Slice index 124, 240x240, Brain
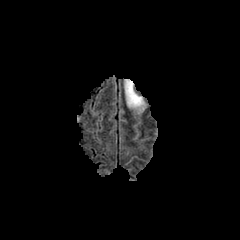
FLAIR MR.
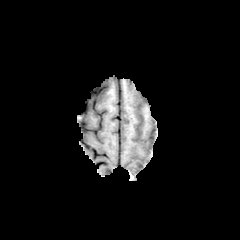
T1-weighted magnetic resonance of the same slice.
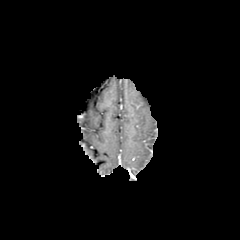
Post-contrast T1-weighted MRI.
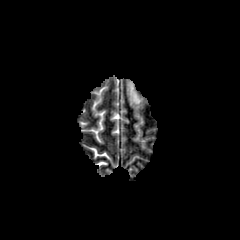
T2-weighted MRI of the same slice.
Edema = bbox=[126, 80, 144, 108].